Field of view 330 mm wide, 5.00 mm slice spacing; Slice 26 of 36; CT scan slice 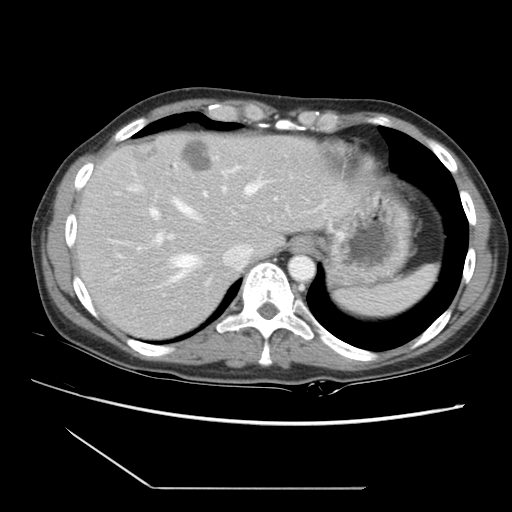

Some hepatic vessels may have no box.
Largest 15 of 23 hepatic vessel regions = 286,207,289,212; 224,245,251,268; 117,254,122,258; 222,186,226,192; 172,198,200,220; 127,185,143,191; 245,177,271,195; 156,191,158,198; 222,166,241,177; 149,208,159,219; 213,156,217,159; 152,233,173,244; 168,255,201,282; 315,201,327,210; 110,240,120,243.
Liver tumor = 131,147,158,161; 181,140,212,171.